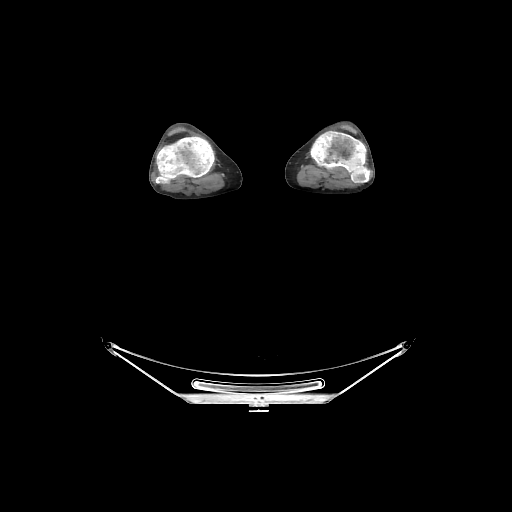 CT scan slice.

Bone: bounding box (x1=156, y1=137, x2=214, y2=183), (x1=311, y1=131, x2=369, y2=182).